FLAIR MR image.
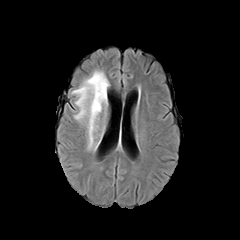
T1-weighted MR image.
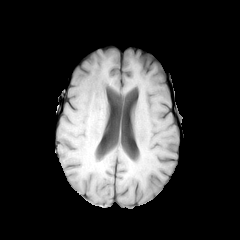
Post-contrast T1-weighted magnetic resonance.
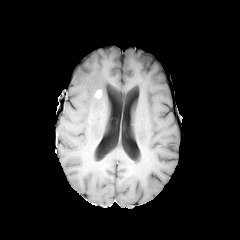
T2-weighted MR.
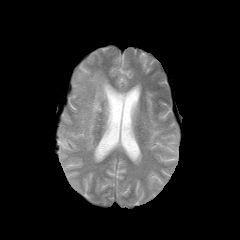
Head.
* enhancing tumor: <bbox>95, 90, 101, 98</bbox>
* edema: <bbox>72, 69, 110, 149</bbox>